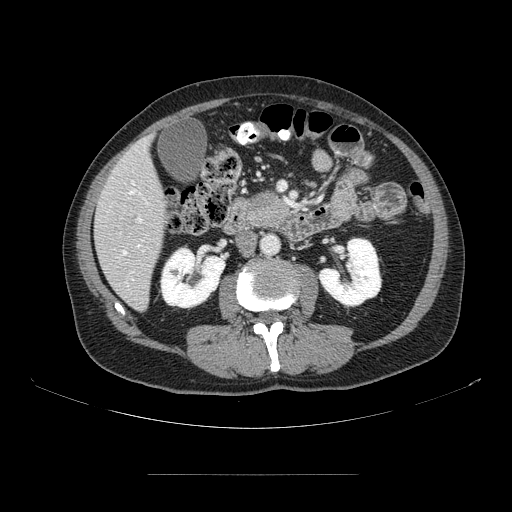

CT image | Abdomen

Pancreas: bounding box region(241, 188, 291, 231).
Pancreatic tumor: bounding box region(252, 194, 272, 206).